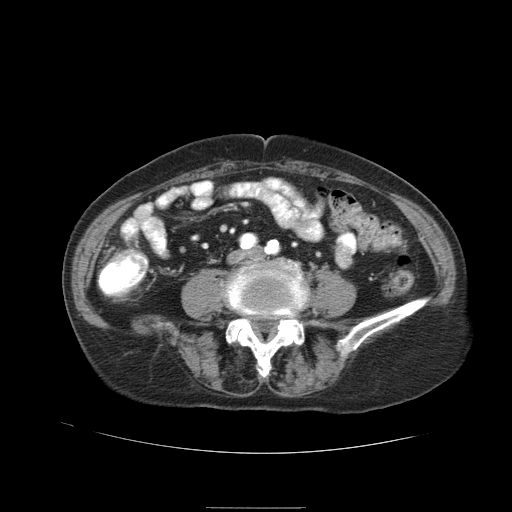
CT
Annotated regions:
* colon tumor: region(130, 255, 144, 273)